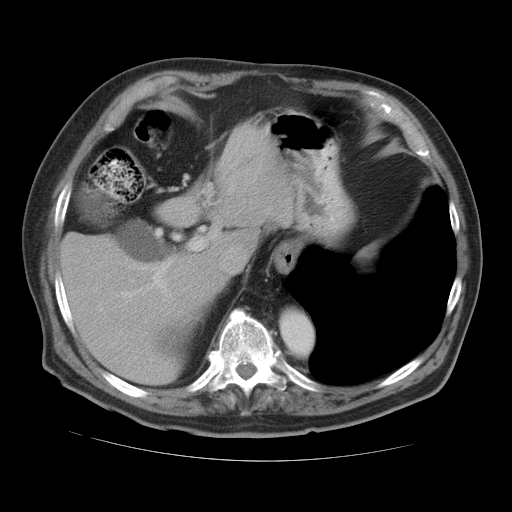
Computed tomography.
Segmented structures:
• spleen: (361,244,381,262)